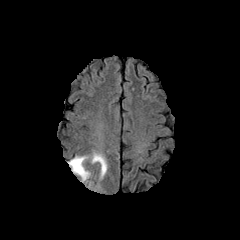
FLAIR magnetic resonance.
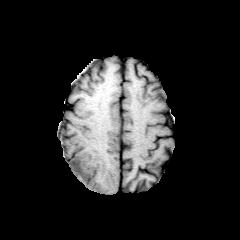
T1-weighted MR image.
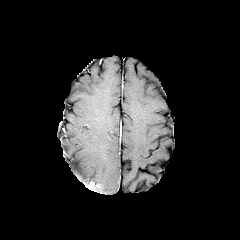
Post-contrast T1-weighted MRI of the same slice.
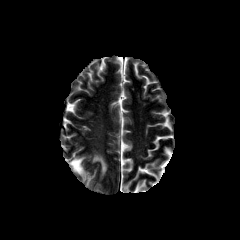
T2-weighted MRI.
Head, 240x240
enhancing_tumor:
  - region(86, 178, 100, 191)
edema:
  - region(67, 151, 107, 181)